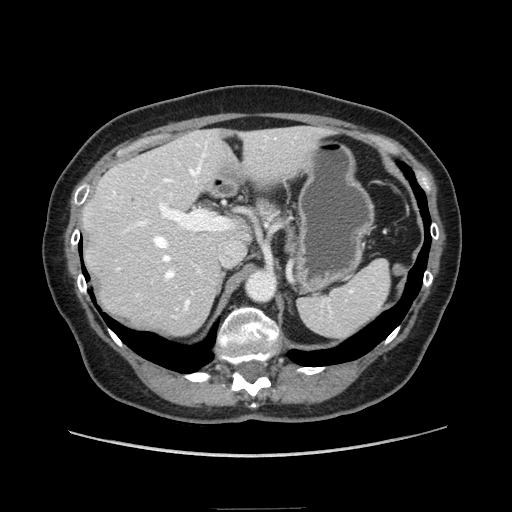

Computed tomography
Pancreas at 253:199:276:219.